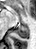
Hippocampus, MRI slice, 36x49
Posterior hippocampus — [13, 26, 28, 38].